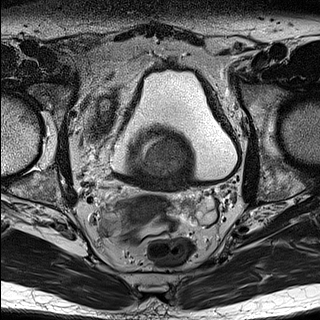
T2-weighted magnetic resonance.
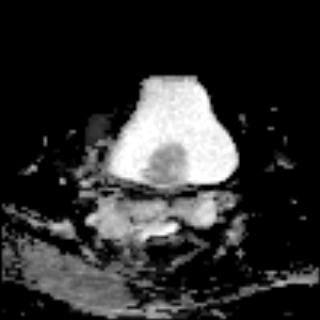
ADC MRI.
Prostate, 320x320
The prostate transition zone appears at box=[146, 142, 185, 175].